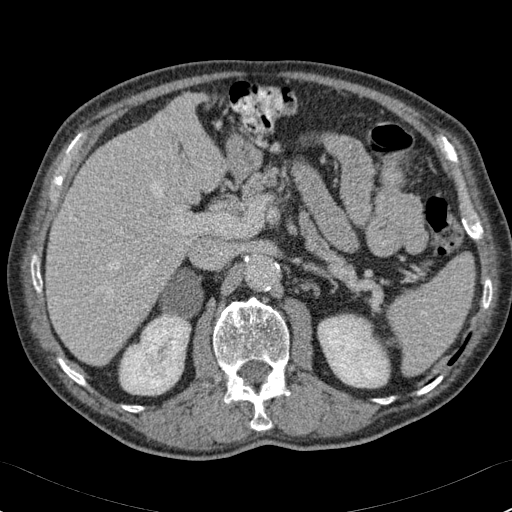
CT image

The liver lies within box=[47, 94, 223, 364]. 2 kidney regions are located at box=[318, 315, 389, 387]; box=[120, 316, 189, 394].